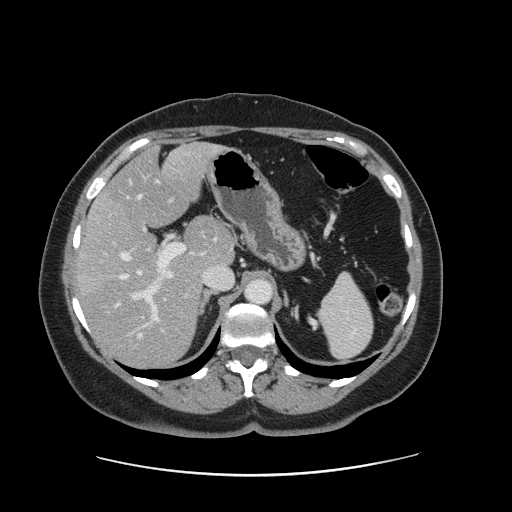 Image size 512x512, CT slice
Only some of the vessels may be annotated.
11 hepatic vessel regions are located at x1=145 y1=324 x2=148 y2=325, x1=121 y1=274 x2=127 y2=278, x1=122 y1=252 x2=130 y2=260, x1=191 y1=252 x2=192 y2=254, x1=130 y1=182 x2=131 y2=183, x1=131 y1=286 x2=158 y2=320, x1=139 y1=333 x2=141 y2=336, x1=138 y1=270 x2=141 y2=274, x1=116 y1=302 x2=119 y2=305, x1=184 y1=248 x2=186 y2=250, x1=160 y1=269 x2=172 y2=277.